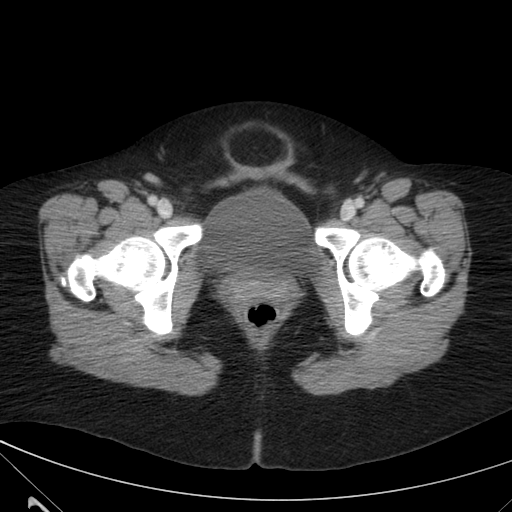

CT slice; Pelvis; Image size 512x512

urinary_bladder:
  - [196, 192, 310, 274]